CT | Liver | Field of view 387x387 mm | 512x512 px 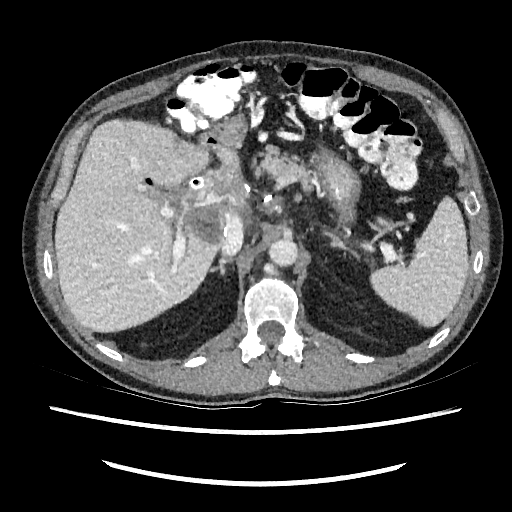 The liver lesion is at (173, 166, 246, 244). 3 liver regions are located at (240, 190, 250, 221), (54, 120, 218, 330), (217, 147, 243, 186).